CT | Slice 41/92

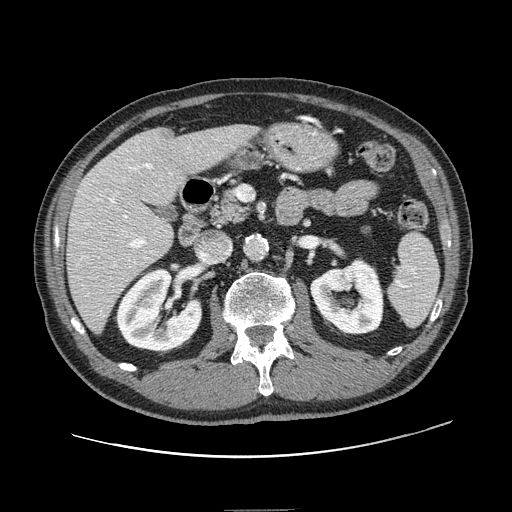

Pancreas: <bbox>209, 184, 249, 228</bbox>.